FLAIR magnetic resonance.
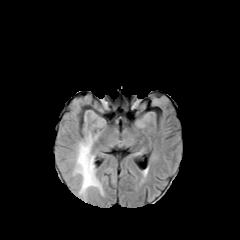
T1-weighted magnetic resonance.
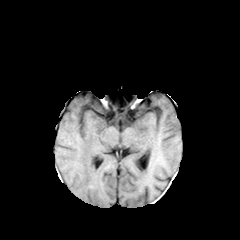
Post-contrast T1-weighted magnetic resonance.
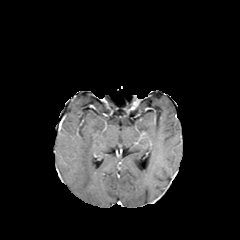
T2-weighted magnetic resonance.
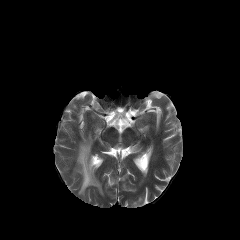
Brain
The edema is located at 74,134,103,196.